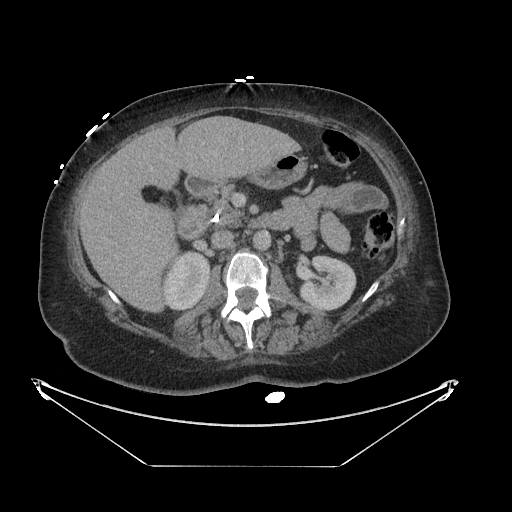 CT scan slice.

<segmentation>
  <pancreas>211:186:239:227</pancreas>
  <pancreatic_tumor>221:202:233:212</pancreatic_tumor>
</segmentation>